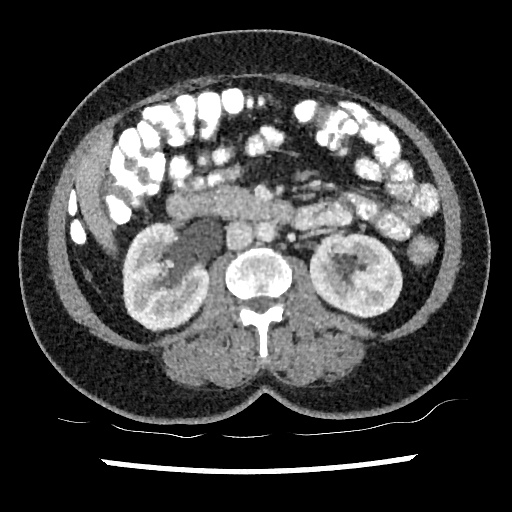 CT scan slice

The liver appears at left=77, top=133, right=113, bottom=248. 2 kidney regions appear at left=310, top=234, right=401, bottom=316; left=124, top=224, right=208, bottom=329.